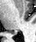 MRI. 36x42 px.

Annotated regions:
• posterior hippocampus: (left=11, top=32, right=16, bottom=33)